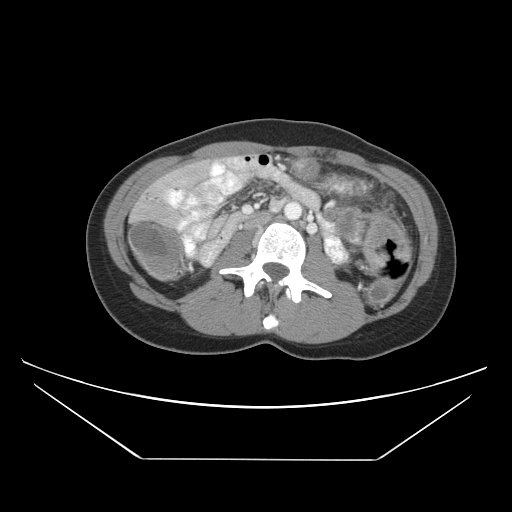 Image size 512x512, Computed tomography
Colon tumor — [x1=362, y1=212, x2=412, y2=275].